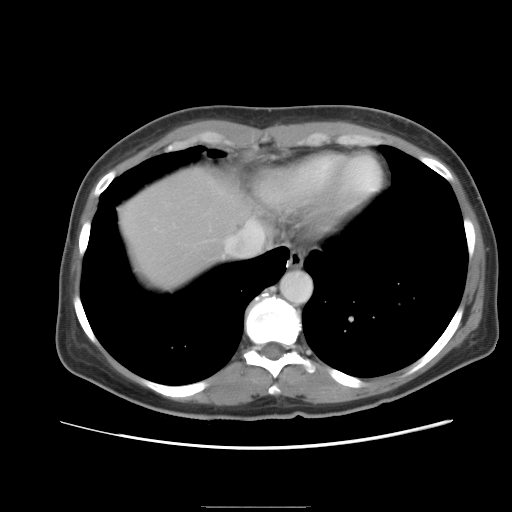

Image size 512x512, CT slice
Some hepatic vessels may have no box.
Hepatic vessel at bbox(222, 218, 263, 256).